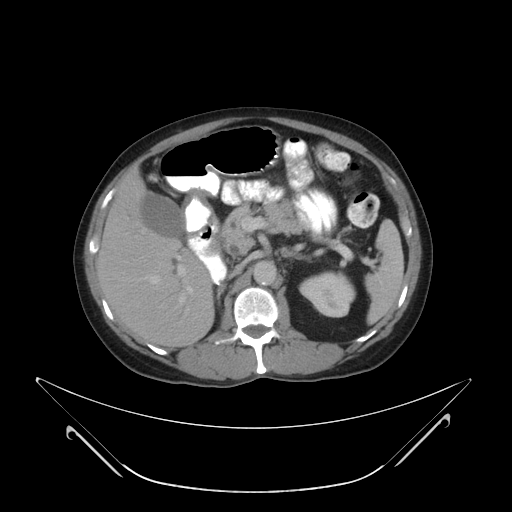 Abdomen, CT image, 512x512

Pancreas: bounding box (x1=219, y1=204, x2=255, y2=258), (x1=260, y1=201, x2=298, y2=228).